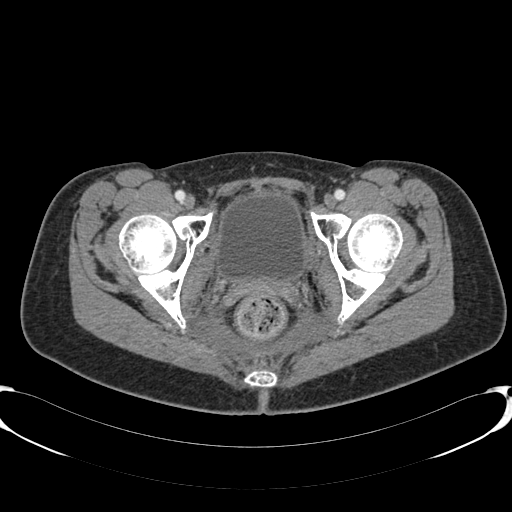

Image size 512x512; CT image
{
  "urinary_bladder": [
    "x1=216 y1=194 x2=303 y2=279"
  ]
}